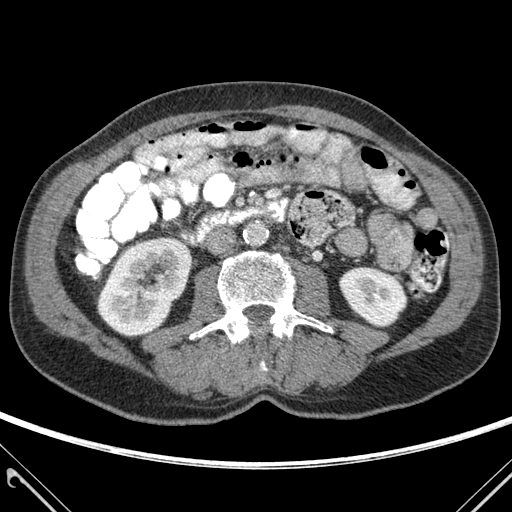 CT image. Segmented structures:
• kidney: x1=99 y1=238 x2=187 y2=334, x1=340 y1=268 x2=405 y2=325
• bone: x1=189 y1=251 x2=332 y2=342